Abdomen; 512x512 px; Slice index 18; Computed tomography 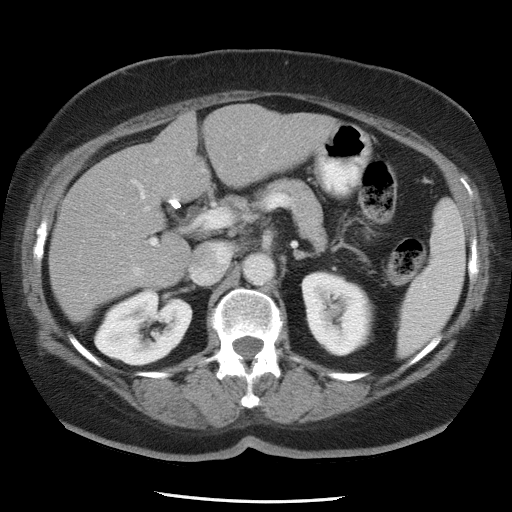
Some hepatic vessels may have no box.
2 hepatic vessel regions appear at rect(142, 194, 144, 196); rect(151, 237, 156, 243).